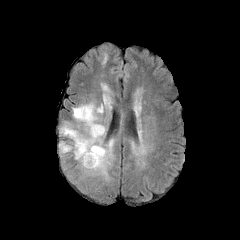
FLAIR MRI.
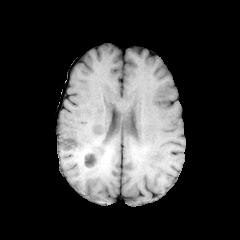
T1-weighted MR image of the same slice.
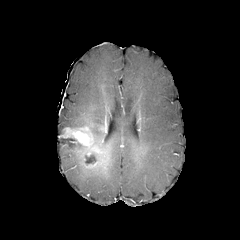
Same slice, post-contrast T1-weighted MR image.
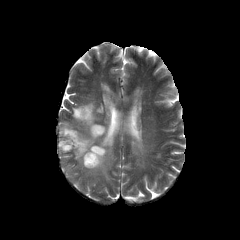
T2-weighted MRI of the same slice.
Head | 240x240 px
enhancing tumor: box(62, 128, 99, 154) | edema: box(58, 83, 114, 179) | non-enhancing tumor core: box(60, 138, 110, 168); box(86, 130, 94, 143)